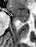 36x47 | MR image
Annotated regions:
- anterior hippocampus: (8, 5, 29, 20)
- posterior hippocampus: (22, 21, 26, 22)